Abdomen | CT scan slice | Image size 512x512 | Slice index 31

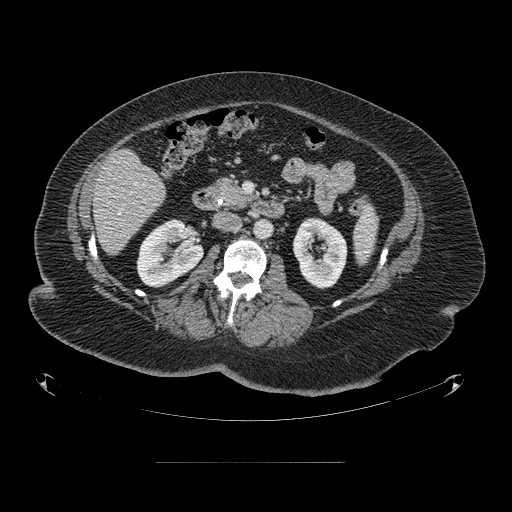

Findings:
• pancreas: [209,179,255,209]